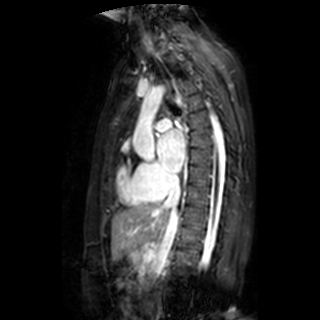

MR | Cardiac
• left atrium: 157,129,184,172